240x240 px | Slice 48 of 155 | Head
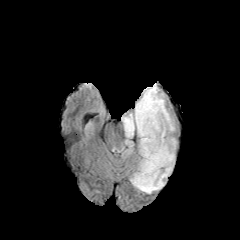
FLAIR MR.
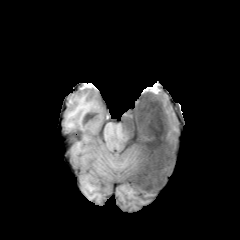
T1-weighted MR.
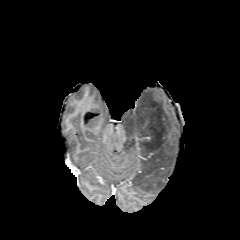
Post-contrast T1-weighted MRI of the same slice.
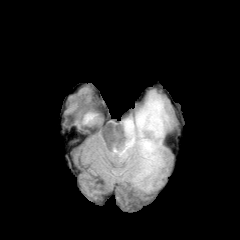
T2-weighted MR image.
Non-enhancing tumor core at (x1=126, y1=98, x2=169, y2=192).
Edema at (x1=118, y1=87, x2=174, y2=193).